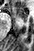

Medial temporal lobe, Image size 34x51, MRI
The anterior hippocampus lies within (left=13, top=7, right=26, bottom=21).